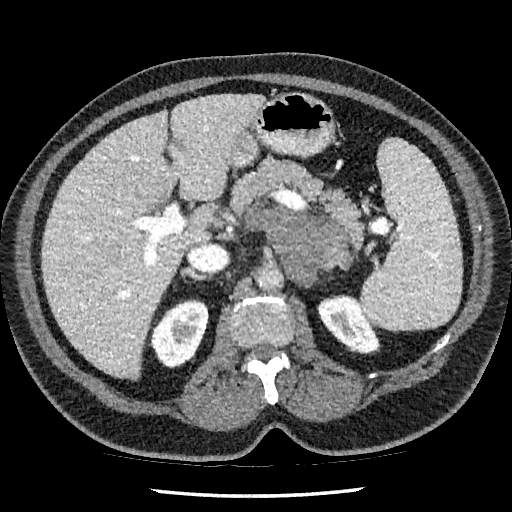
Image size 512x512, CT
2 kidney regions are bounded by (left=152, top=301, right=207, bottom=366), (left=319, top=297, right=378, bottom=352). The hepatic lesion is bounded by (left=174, top=139, right=183, bottom=149). The liver is at (left=43, top=95, right=265, bottom=378).